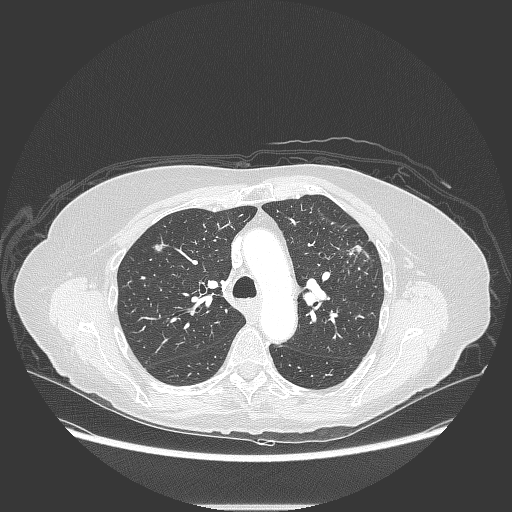 512x512 px, CT scan slice

lung tumor: <bbox>351, 244, 362, 252</bbox>